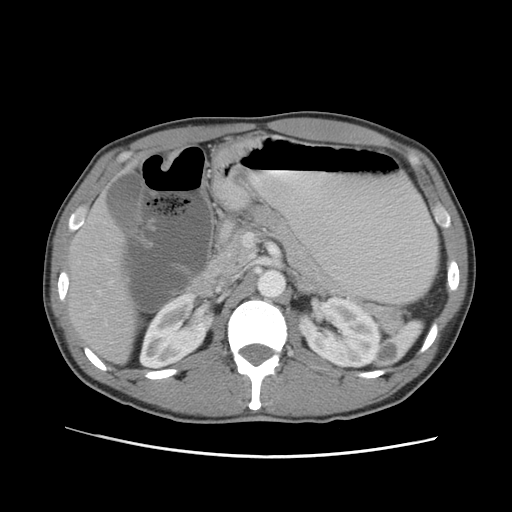 CT; Image size 512x512

Colon tumor: bbox=[161, 149, 180, 170].